Abdomen. CT slice. 512x512.
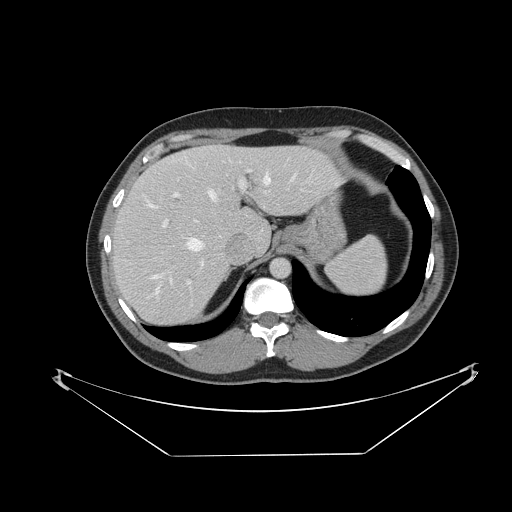
The spleen is at left=326, top=237, right=386, bottom=296.